Slice 15/47 | 512x512 | Liver | Field of view 383x383 mm | Computed tomography 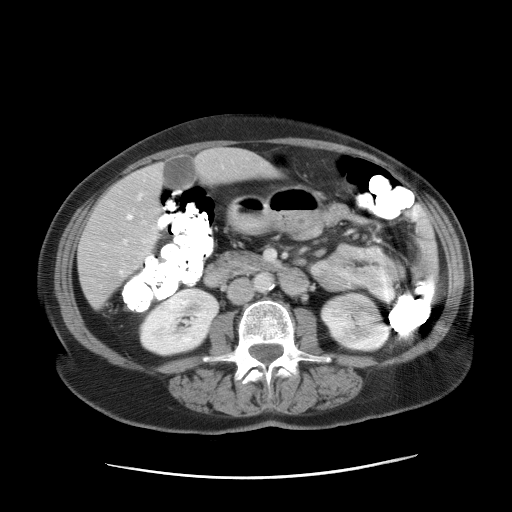

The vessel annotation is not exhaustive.
Hepatic vessel: [x1=119, y1=271, x2=125, y2=274], [x1=127, y1=215, x2=131, y2=219], [x1=139, y1=196, x2=141, y2=199], [x1=124, y1=241, x2=126, y2=243], [x1=143, y1=240, x2=147, y2=242].